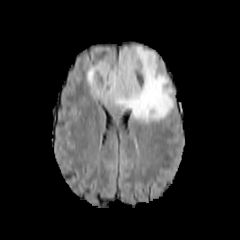
FLAIR MR image.
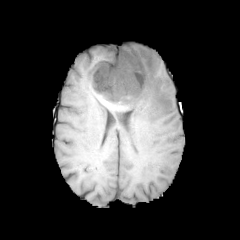
T1-weighted MRI.
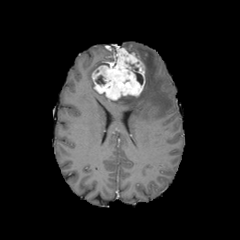
Post-contrast T1-weighted MR image of the same slice.
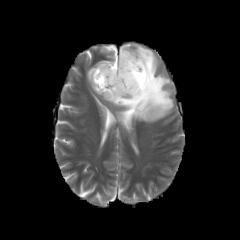
T2-weighted MR.
Enhancing tumor: 92,46,145,100.
Non-enhancing tumor core: 129,63,143,85; 95,75,105,84.
Edema: 107,45,173,123; 87,64,97,92.